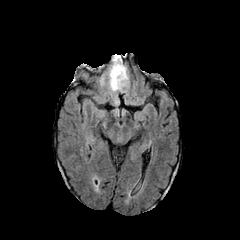
FLAIR MRI.
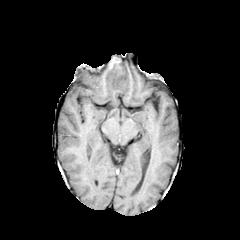
T1-weighted MR image.
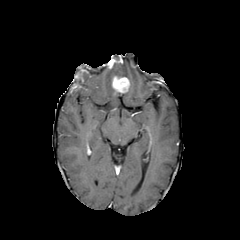
Same slice, post-contrast T1-weighted MR image.
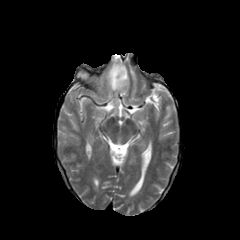
T2-weighted magnetic resonance.
Image size 240x240. Brain.
2 enhancing tumor regions are bounded by 112:76:129:92, 108:56:122:67. The non-enhancing tumor core appears at 109:66:117:85. 2 edema regions are bounded by 113:63:129:77, 96:66:119:105.